Slice 125 of 247, Computed tomography, Field of view 500 mm wide, 3.27 mm slice spacing
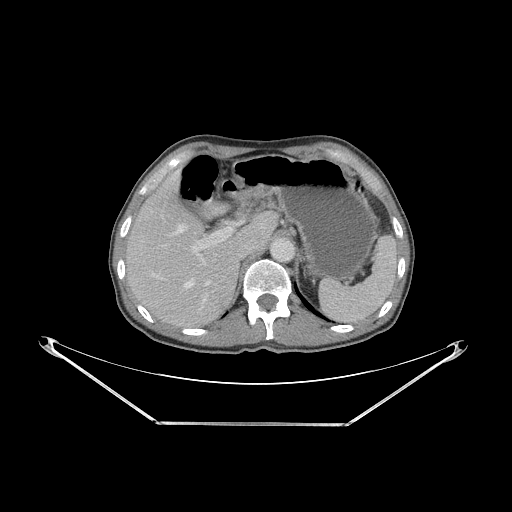
{
  "lung": [
    "<bbox>294, 282, 329, 321</bbox>"
  ],
  "bone": [
    "<bbox>398, 258, 404, 276</bbox>",
    "<bbox>393, 218, 402, 237</bbox>",
    "<bbox>183, 329, 205, 335</bbox>",
    "<bbox>379, 301, 391, 316</bbox>",
    "<bbox>331, 325, 352, 332</bbox>",
    "<bbox>120, 217, 130, 236</bbox>",
    "<bbox>244, 259, 290, 339</bbox>",
    "<bbox>138, 305, 152, 322</bbox>",
    "<bbox>117, 260, 124, 278</bbox>"
  ],
  "liver": [
    "<bbox>230, 190, 254, 202</bbox>",
    "<bbox>127, 171, 277, 327</bbox>"
  ]
}